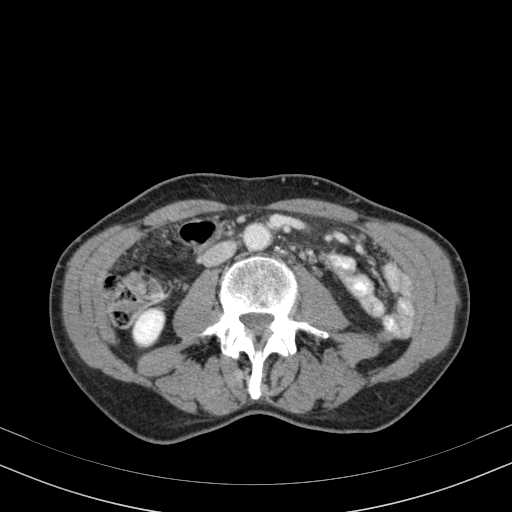
CT image
Kidney — (x1=134, y1=310, x2=163, y2=343).